CT slice | Slice 576 of 647 | Image size 512x512 | Liver | Image width 350 mm
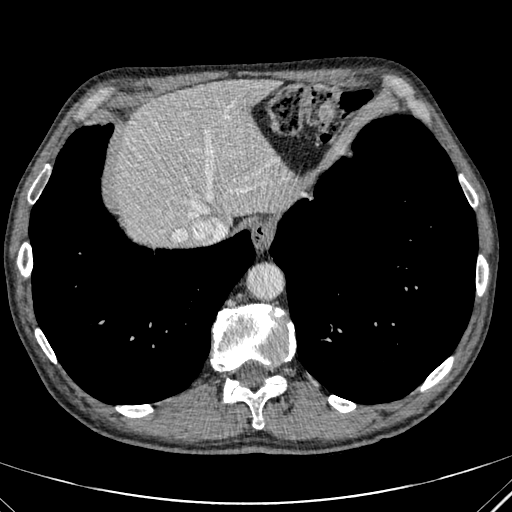 Annotated regions:
• liver: <bbox>115, 79, 294, 245</bbox>